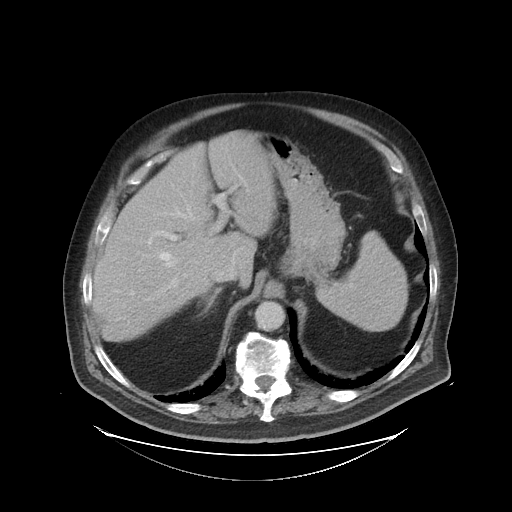
Computed tomography
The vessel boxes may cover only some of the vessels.
Hepatic vessel at rect(156, 232, 176, 239); rect(232, 185, 236, 188); rect(239, 175, 242, 179); rect(170, 204, 194, 219); rect(184, 199, 186, 201); rect(161, 254, 173, 265); rect(159, 279, 178, 291).